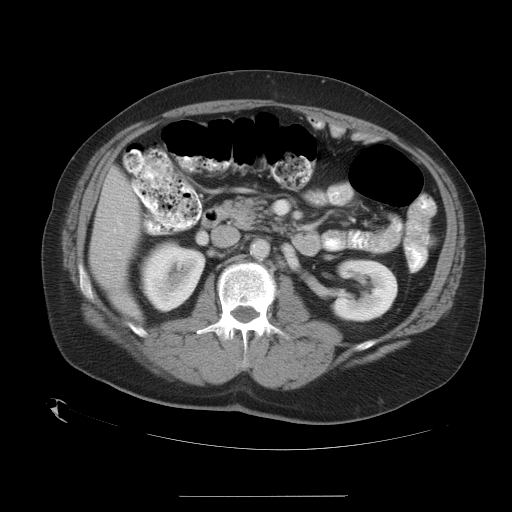

Abdomen, 512x512 px, CT
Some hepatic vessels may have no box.
Hepatic vessel: bounding box box(133, 211, 136, 218); box(133, 185, 134, 187); box(118, 251, 120, 253); box(127, 230, 133, 236); box(115, 231, 122, 233).